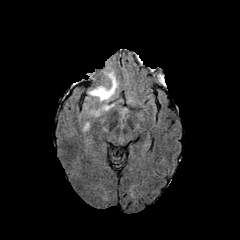
FLAIR MR.
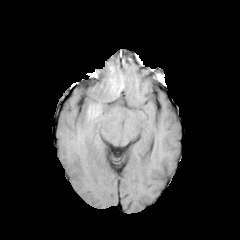
T1-weighted MRI.
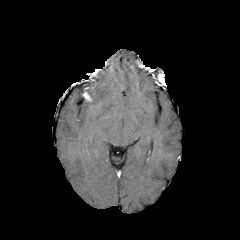
Post-contrast T1-weighted magnetic resonance of the same slice.
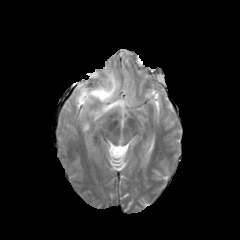
T2-weighted MR image.
Head
The edema is bounded by region(87, 69, 118, 117). The enhancing tumor is located at region(84, 90, 93, 101).